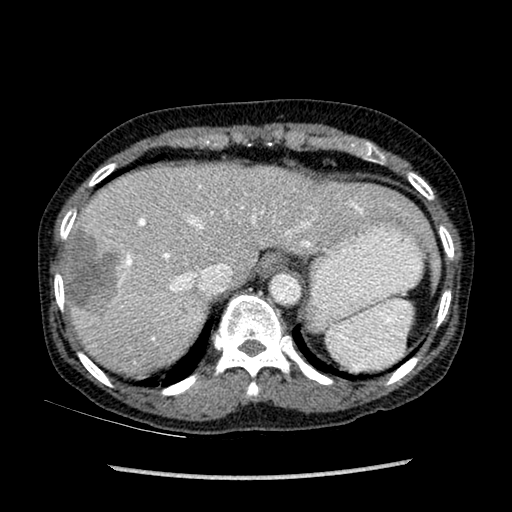

Abdomen; Computed tomography
Hepatic lesion: [x1=59, y1=225, x2=127, y2=314].
Liver: [x1=66, y1=163, x2=435, y2=372].